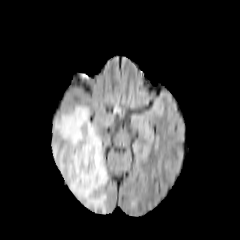
FLAIR MRI.
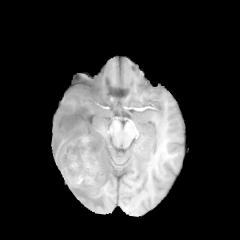
Same slice, T1-weighted MR.
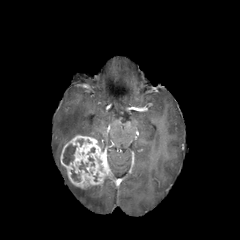
Post-contrast T1-weighted MRI of the same slice.
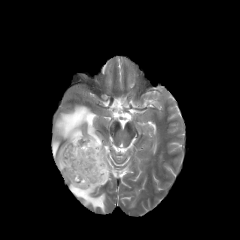
T2-weighted magnetic resonance.
Brain
non-enhancing tumor core: {"x1": 70, "y1": 166, "x2": 81, "y2": 181}, {"x1": 62, "y1": 144, "x2": 76, "y2": 166} | enhancing tumor: {"x1": 60, "y1": 135, "x2": 109, "y2": 188} | edema: {"x1": 52, "y1": 104, "x2": 106, "y2": 212}